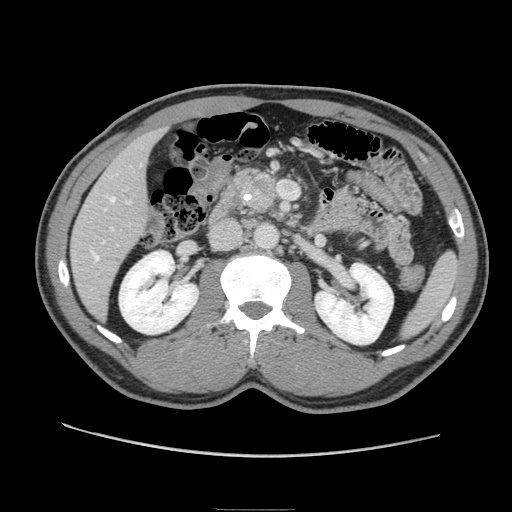 Image size 512x512. Computed tomography. Abdomen.

The pancreatic tumor appears at (237, 171, 276, 209). The pancreas is at (233, 166, 278, 214).